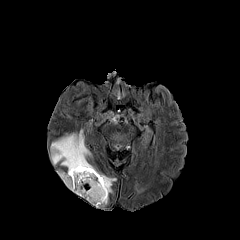
FLAIR MRI.
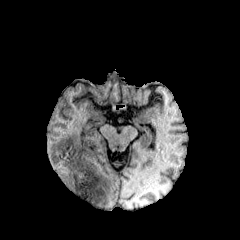
T1-weighted MR image.
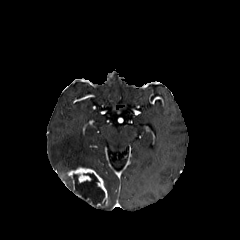
Post-contrast T1-weighted magnetic resonance of the same slice.
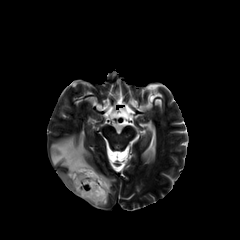
T2-weighted MRI.
The enhancing tumor lies within 61 166 108 205. 2 edema regions are located at 49 132 116 193, 61 177 71 189. The non-enhancing tumor core lies within 71 173 106 208.